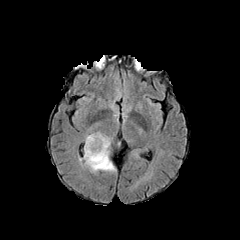
FLAIR MRI.
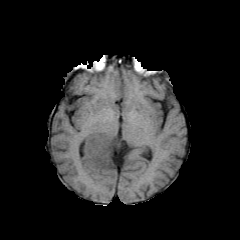
Same slice, T1-weighted magnetic resonance.
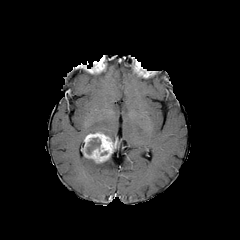
Post-contrast T1-weighted MR.
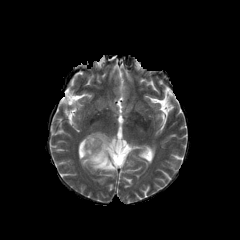
Same slice, T2-weighted MR image.
240x240, Brain
Annotated regions:
* non-enhancing tumor core: left=87, top=138, right=100, bottom=153
* edema: left=78, top=157, right=116, bottom=172
* enhancing tumor: left=81, top=132, right=120, bottom=163